Slice index 40. Field of view 240x240 mm.
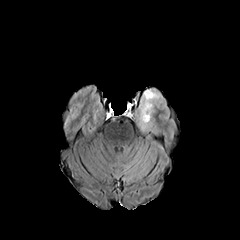
FLAIR magnetic resonance.
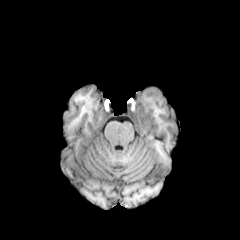
T1-weighted MR image.
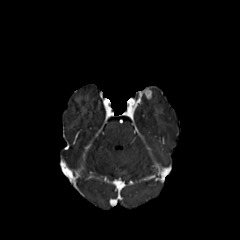
Post-contrast T1-weighted magnetic resonance.
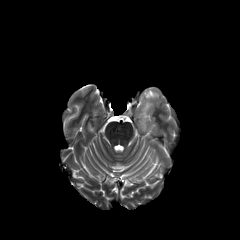
T2-weighted MR.
Edema at bbox=[134, 93, 162, 134].
Enhancing tumor at bbox=[143, 89, 152, 98].